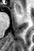
MR | Medial temporal lobe

{
  "anterior_hippocampus": [
    "15 5 20 11"
  ]
}